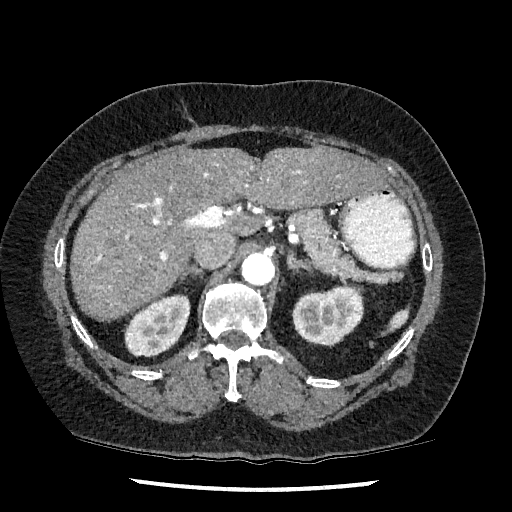
512x512 px, CT

Annotated regions:
- kidney: [293, 287, 362, 344], [125, 295, 189, 355]
- liver: [71, 148, 384, 318]